CT scan slice, Liver, 512x512 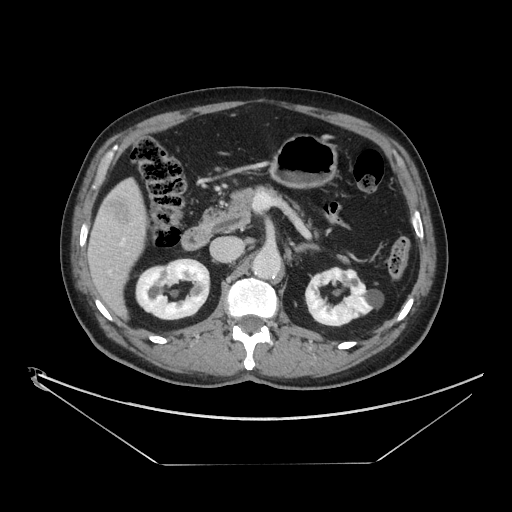 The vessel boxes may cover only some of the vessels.
Segmented structures:
- liver tumor: (106, 197, 133, 226)
- hepatic vessel: (109, 271, 110, 272), (120, 238, 124, 245)